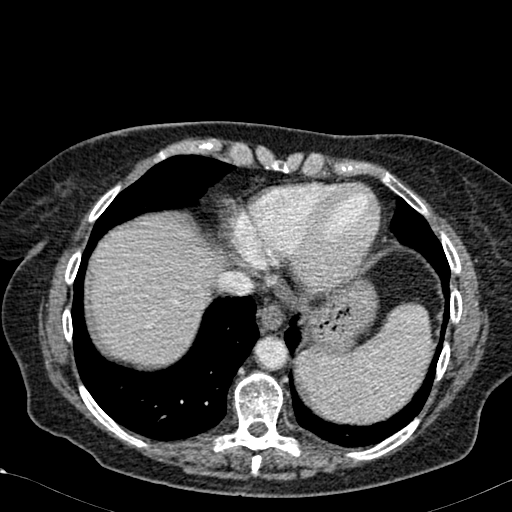 CT. Liver. Image size 512x512.
{"liver": ["92,217,216,365"]}